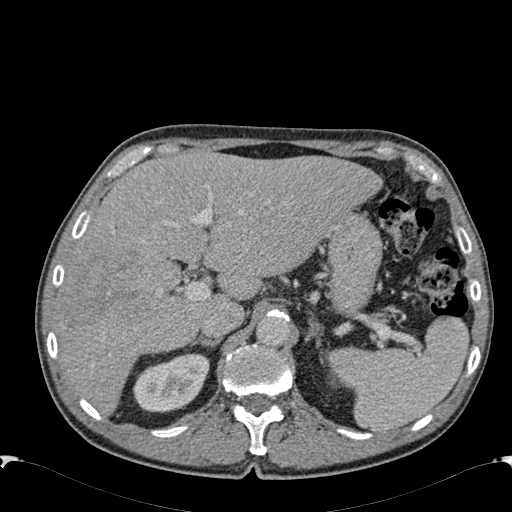

512x512 px, CT scan slice, Abdomen
The liver lesion is located at region(59, 253, 139, 326). The kidney is at region(134, 354, 208, 411). The liver appears at region(54, 152, 381, 412).